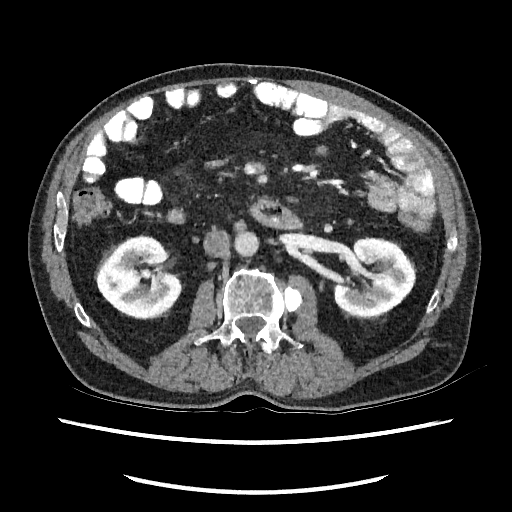

Abdomen | 512x512 | Computed tomography
Kidney — rect(334, 237, 415, 318); rect(96, 235, 181, 319).